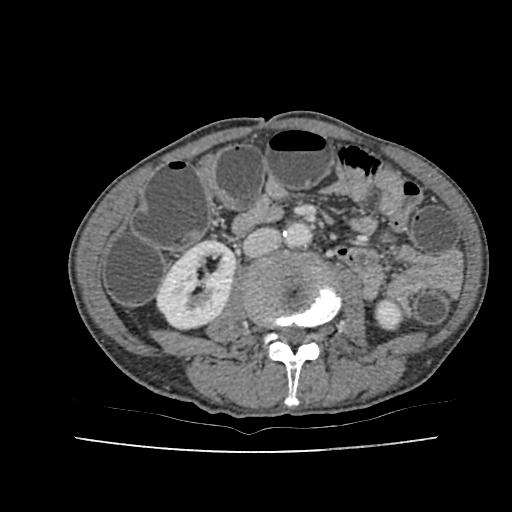 CT slice. Image size 512x512.
2 kidney regions are bounded by 157,242,235,327; 378,302,399,326.